Brain; Slice 48/155; Image width 240 mm
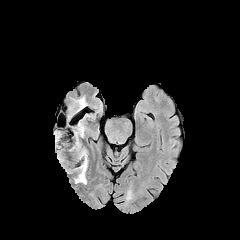
FLAIR MR.
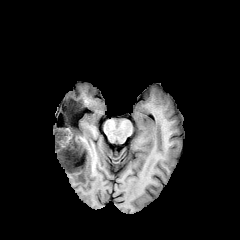
T1-weighted MR image.
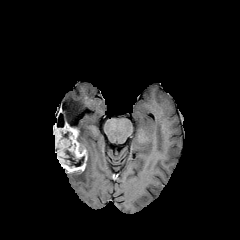
Post-contrast T1-weighted MRI of the same slice.
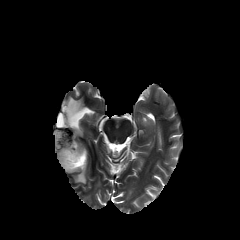
Same slice, T2-weighted MR image.
Edema: [x1=72, y1=164, x2=88, y2=184], [x1=70, y1=120, x2=85, y2=143], [x1=67, y1=97, x2=86, y2=115].
Non-enhancing tumor core: [x1=61, y1=128, x2=73, y2=142], [x1=65, y1=150, x2=84, y2=166].
Enhancing tumor: [x1=53, y1=123, x2=87, y2=172].